Slice 360/605. CT. 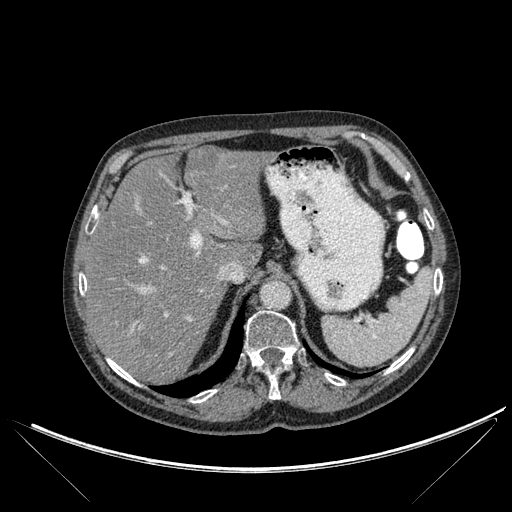 Liver — left=87, top=146, right=264, bottom=384.
Hepatic lesion — left=141, top=335, right=149, bottom=347; left=188, top=146, right=218, bottom=169.
Bone — left=386, top=348, right=413, bottom=373; left=245, top=311, right=298, bottom=399; left=434, top=269, right=442, bottom=293; left=79, top=273, right=86, bottom=294; left=325, top=373, right=345, bottom=385; left=190, top=389, right=216, bottom=402; left=424, top=210, right=433, bottom=229; left=107, top=359, right=138, bottom=384.
Lung — left=307, top=346, right=367, bottom=378; left=152, top=306, right=244, bottom=397.